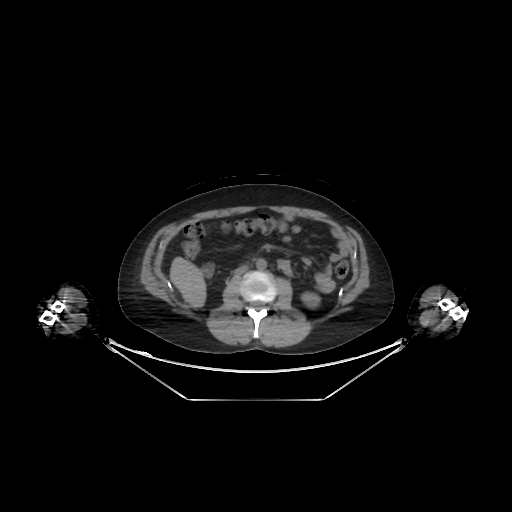
CT image
Annotated regions:
* liver: region(170, 257, 211, 307)
* kidney: region(301, 291, 320, 307)